Liver. CT scan slice. 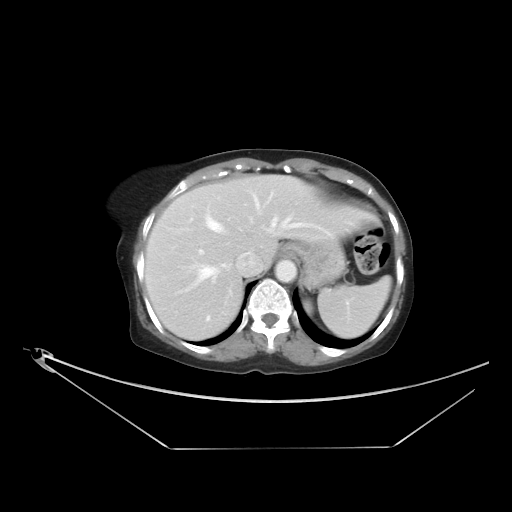

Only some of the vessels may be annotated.
Hepatic vessel = left=248, top=217, right=252, bottom=221; left=253, top=198, right=267, bottom=214; left=266, top=216, right=321, bottom=233; left=209, top=221, right=221, bottom=231; left=200, top=268, right=214, bottom=277.